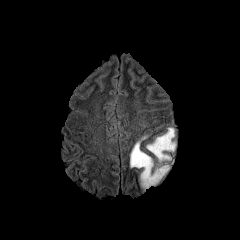
FLAIR MRI.
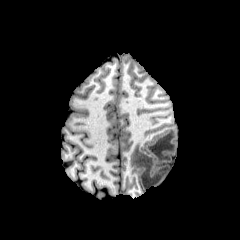
Same slice, T1-weighted MR image.
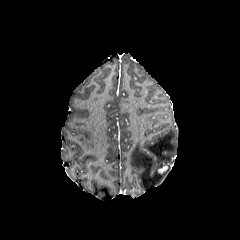
Post-contrast T1-weighted magnetic resonance of the same slice.
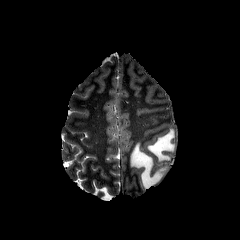
T2-weighted MR.
Head
Non-enhancing tumor core = 157,165,170,179.
Enhancing tumor = 157,163,168,174.
Edema = 130,141,158,188; 146,128,175,161.